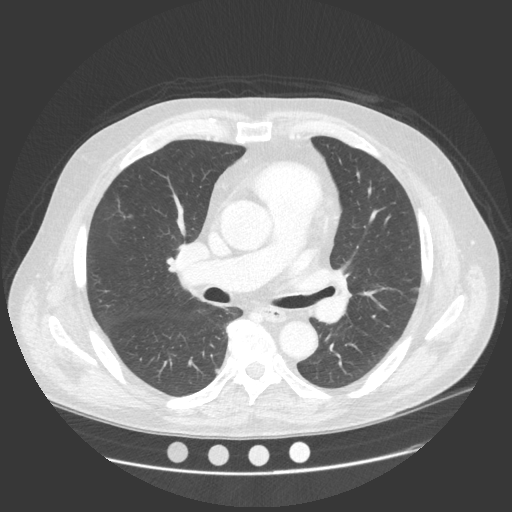
512x512 px, CT scan slice

lung_tumor:
  - bbox=[411, 287, 419, 293]
  - bbox=[408, 298, 417, 303]